FLAIR MRI.
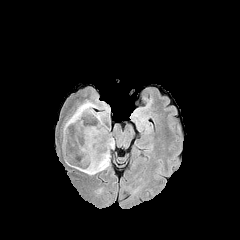
T1-weighted MR image.
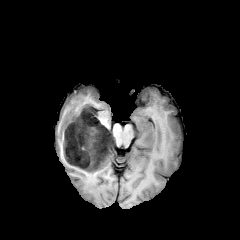
Post-contrast T1-weighted magnetic resonance.
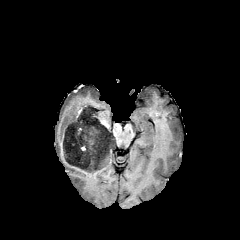
T2-weighted MR image.
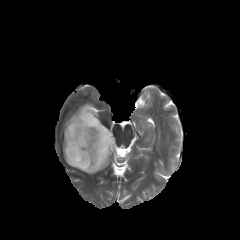
240x240 px, Brain
The non-enhancing tumor core is located at l=65, t=107, r=113, b=169. 3 edema regions appear at l=94, t=112, r=102, b=123; l=65, t=149, r=111, b=174; l=63, t=101, r=98, b=135.